Slice 49/155 | 240x240 | Head
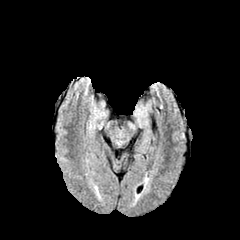
FLAIR MR image.
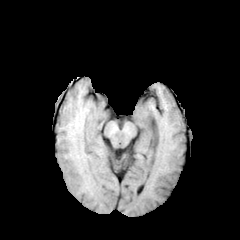
Same slice, T1-weighted MRI.
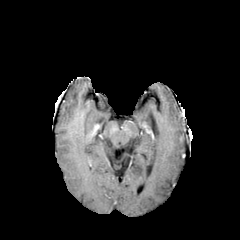
Post-contrast T1-weighted MRI.
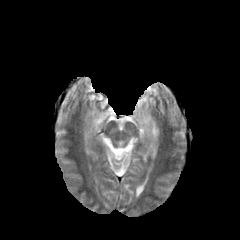
T2-weighted MR image.
Edema: bounding box (left=136, top=107, right=146, bottom=125).